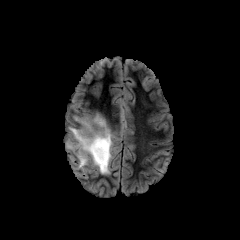
FLAIR MR image.
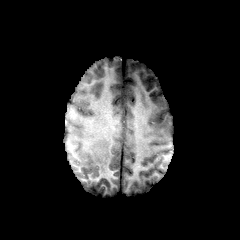
Same slice, T1-weighted MR.
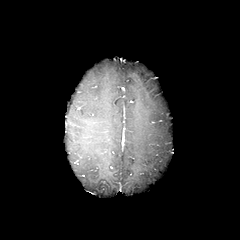
Post-contrast T1-weighted magnetic resonance.
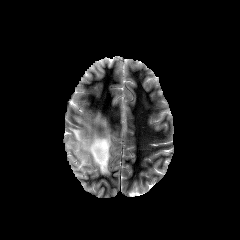
T2-weighted MR.
Image size 240x240 | Brain
Edema at 96,115,106,126; 70,128,114,175.